Head
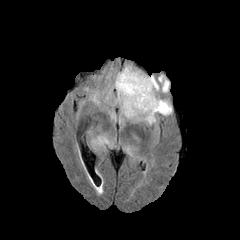
FLAIR magnetic resonance.
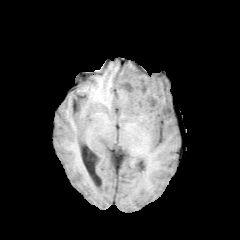
T1-weighted MR.
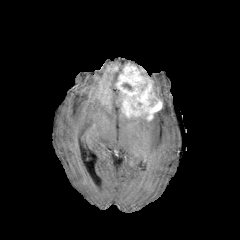
Same slice, post-contrast T1-weighted MRI.
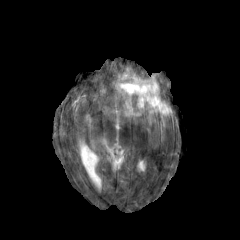
T2-weighted MRI.
{"enhancing_tumor": ["[102, 90, 111, 109]", "[115, 63, 162, 121]"], "edema": ["[89, 69, 172, 125]", "[95, 134, 113, 148]"], "non-enhancing_tumor_core": ["[122, 83, 133, 91]"]}